Computed tomography, Slice 36/55, 512x512 px

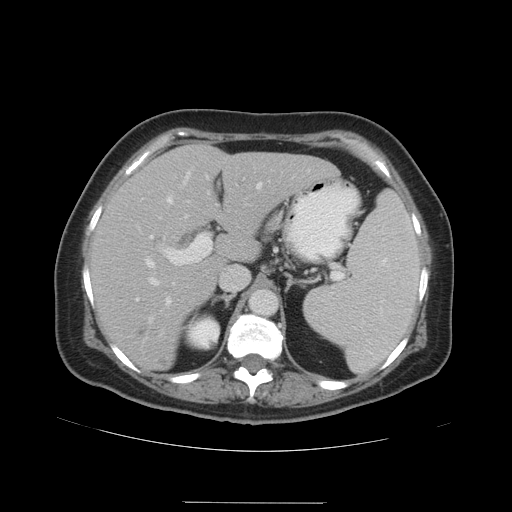

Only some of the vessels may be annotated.
<segmentation>
  <liver_tumor>box=[137, 328, 145, 337]; box=[160, 357, 169, 365]</liver_tumor>
  <hepatic_vessel>box=[136, 298, 138, 300]; box=[216, 204, 218, 205]; box=[148, 317, 152, 323]; box=[166, 298, 170, 304]; box=[150, 236, 153, 237]; box=[167, 197, 171, 202]; box=[146, 259, 153, 266]; box=[256, 182, 261, 188]; box=[185, 215, 187, 217]; box=[173, 283, 174, 284]; box=[165, 232, 212, 265]; box=[183, 172, 189, 183]; box=[149, 278, 158, 284]</hepatic_vessel>
</segmentation>